FLAIR MR image.
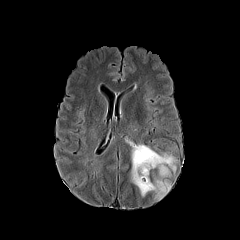
T1-weighted MR.
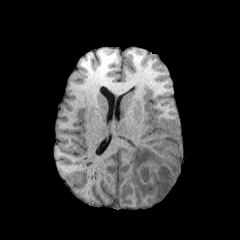
Post-contrast T1-weighted MR.
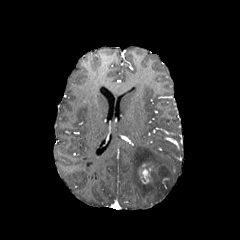
T2-weighted MR.
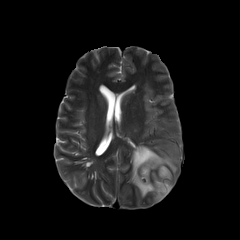
The edema is located at <bbox>131, 144, 176, 201</bbox>. The enhancing tumor is bounded by <bbox>139, 163, 151, 184</bbox>.